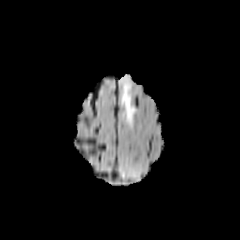
FLAIR magnetic resonance.
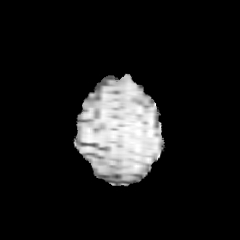
T1-weighted MR image.
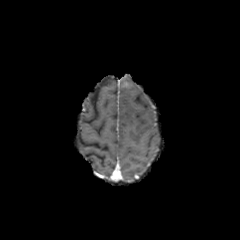
Same slice, post-contrast T1-weighted magnetic resonance.
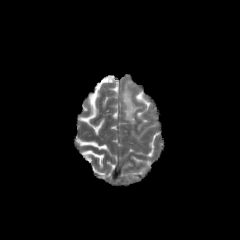
Same slice, T2-weighted magnetic resonance.
Brain
Edema: bounding box <bbox>121, 83, 140, 123</bbox>.